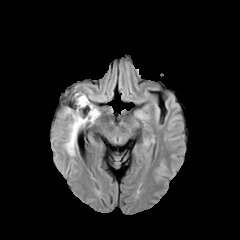
FLAIR magnetic resonance.
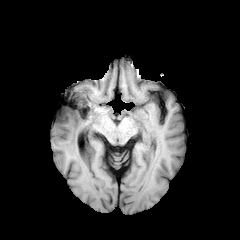
T1-weighted magnetic resonance.
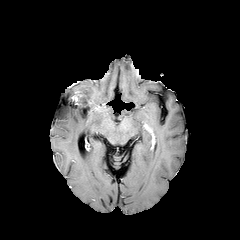
Same slice, post-contrast T1-weighted magnetic resonance.
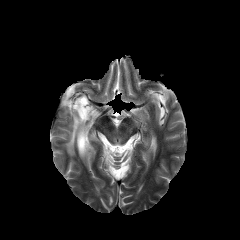
T2-weighted MRI.
Head | 240x240 px
Annotated regions:
• enhancing tumor: (x1=74, y1=92, x2=83, y2=103)
• edema: (x1=58, y1=90, x2=100, y2=156)
• non-enhancing tumor core: (x1=70, y1=110, x2=77, y2=123), (x1=70, y1=85, x2=78, y2=98), (x1=74, y1=92, x2=85, y2=109)